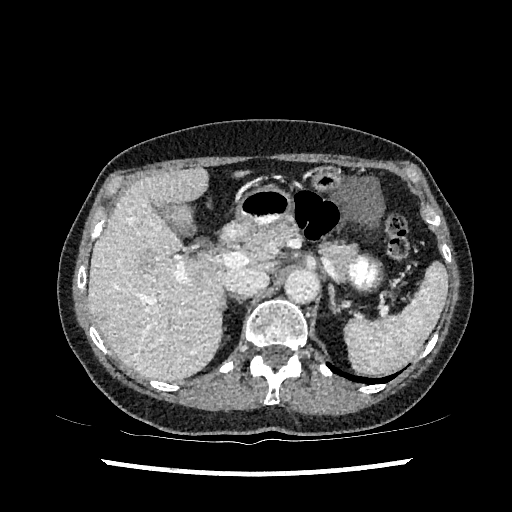 CT scan slice | 512x512 px
Findings:
- liver: box=[171, 207, 192, 225]; box=[88, 166, 223, 380]; box=[233, 170, 245, 176]
- liver lesion: box=[140, 249, 154, 273]; box=[95, 311, 107, 324]